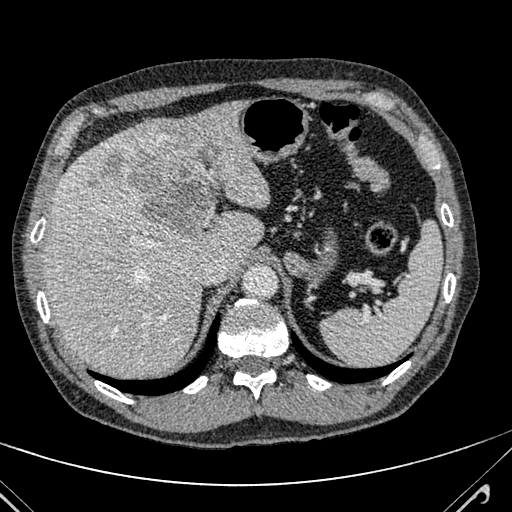
CT image.

3 hepatic lesion regions appear at box=[128, 144, 220, 240]; box=[102, 153, 125, 177]; box=[88, 181, 98, 188]. The liver lies within box=[46, 100, 267, 375].